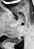
Hippocampus. 34x49 px. Magnetic resonance. {"posterior_hippocampus": ["<box>6,37,21,43</box>"]}